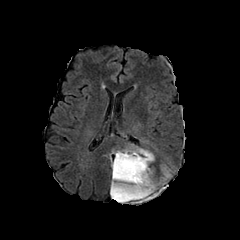
FLAIR magnetic resonance.
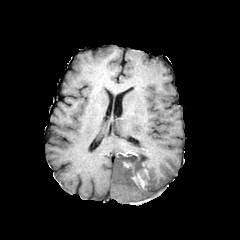
T1-weighted magnetic resonance.
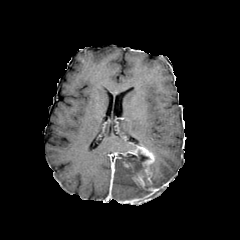
Post-contrast T1-weighted MR image of the same slice.
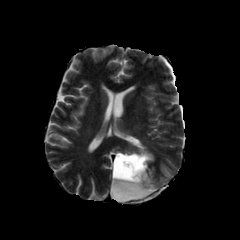
T2-weighted MRI.
enhancing_tumor:
  - (x1=127, y1=146, x2=153, y2=164)
  - (x1=110, y1=152, x2=126, y2=198)
  - (x1=120, y1=186, x2=157, y2=203)
edema:
  - (x1=124, y1=184, x2=144, y2=191)
  - (x1=116, y1=145, x2=136, y2=152)
  - (x1=150, y1=175, x2=164, y2=186)
non-enhancing_tumor_core:
  - (x1=112, y1=153, x2=162, y2=201)